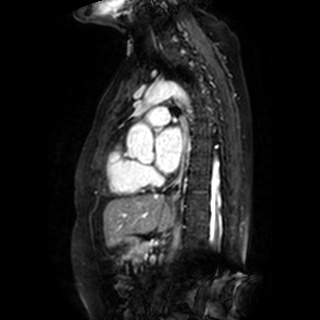 Magnetic resonance; 320x320
left_atrium:
  - box=[156, 127, 182, 172]